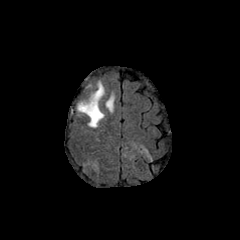
FLAIR magnetic resonance.
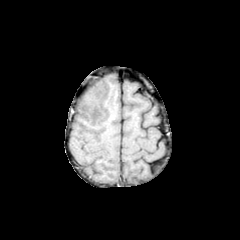
T1-weighted MRI of the same slice.
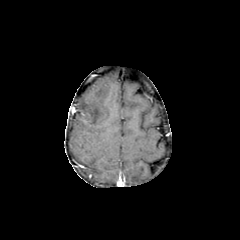
Post-contrast T1-weighted MR.
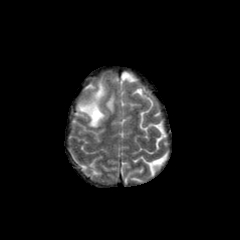
T2-weighted MR.
240x240
edema: {"x1": 77, "y1": 82, "x2": 105, "y2": 127}, {"x1": 105, "y1": 94, "x2": 114, "y2": 112}